Image size 512x512 | Abdomen | CT 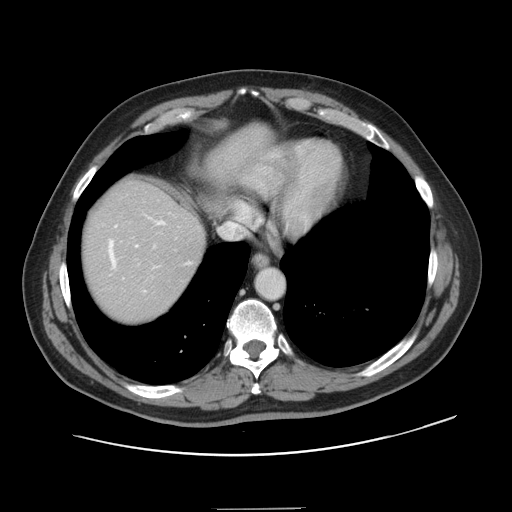
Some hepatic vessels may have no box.
Hepatic vessel — [155, 220, 163, 224], [186, 263, 189, 263], [109, 239, 114, 266].